512x512 px, CT 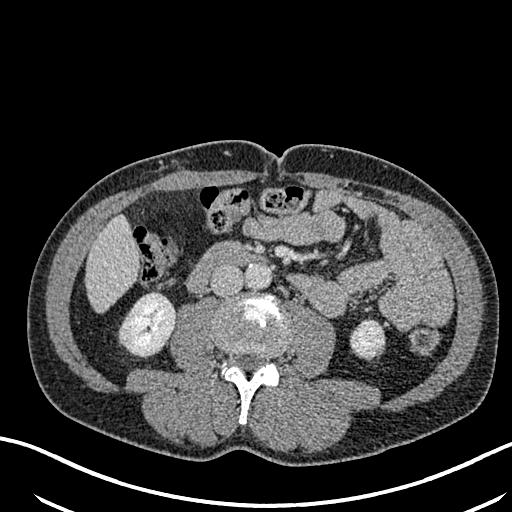

• liver: l=86, t=215, r=137, b=312
• kidney: l=120, t=293, r=174, b=355; l=351, t=321, r=383, b=356